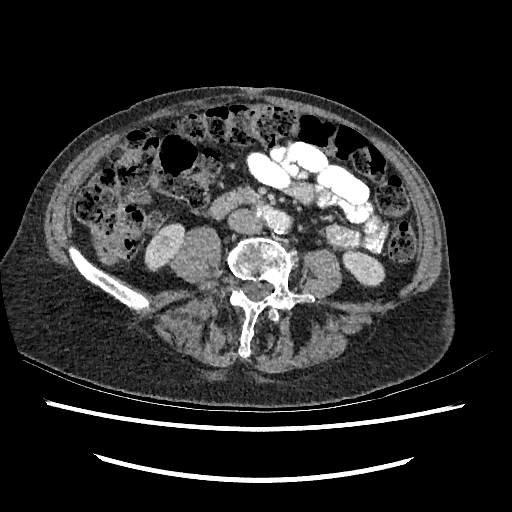 512x512; CT scan slice
2 kidney regions appear at <box>343,251,384,284</box>, <box>149,228,181,260</box>.